MRI; Hippocampus

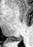

Annotated regions:
• posterior hippocampus: (13,37,21,40)